Slice 146 of 299; CT image 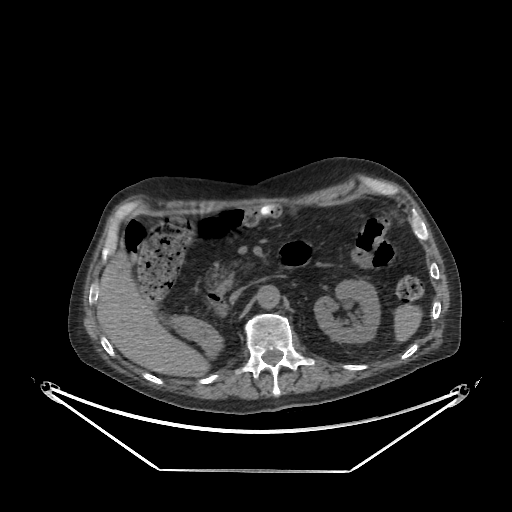

The liver is located at bbox=[96, 251, 208, 376]. The kidney lies within bbox=[314, 279, 380, 342].